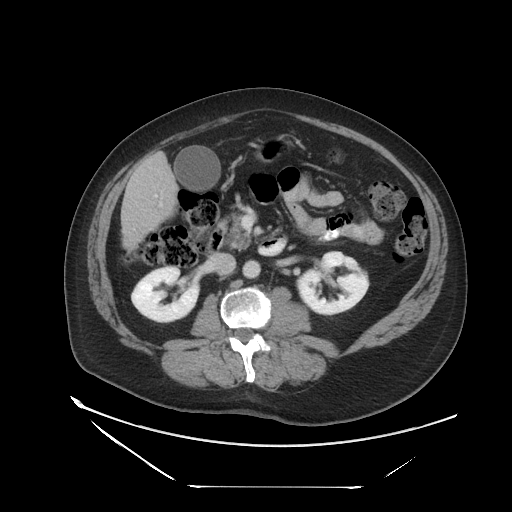

Image size 512x512. CT image. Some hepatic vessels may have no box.
Hepatic vessel = [x1=160, y1=203, x2=161, y2=205].